512x512 | Computed tomography 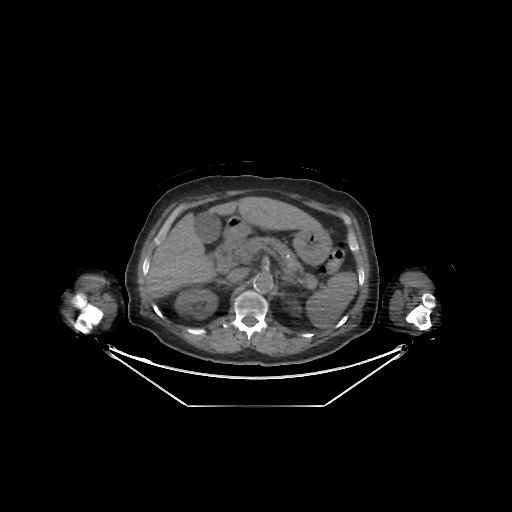
{
  "bone": [
    {"x1": 359, "y1": 269, "x2": 363, "y2": 284},
    {"x1": 188, "y1": 329, "x2": 204, "y2": 334},
    {"x1": 233, "y1": 292, "x2": 267, "y2": 338},
    {"x1": 143, "y1": 259, "x2": 148, "y2": 274},
    {"x1": 406, "y1": 293, "x2": 434, "y2": 329},
    {"x1": 73, "y1": 294, "x2": 102, "y2": 332}
  ],
  "kidney": [
    {"x1": 175, "y1": 286, "x2": 217, "y2": 318}
  ],
  "liver": [
    {"x1": 146, "y1": 214, "x2": 215, "y2": 296},
    {"x1": 210, "y1": 197, "x2": 321, "y2": 232}
  ]
}